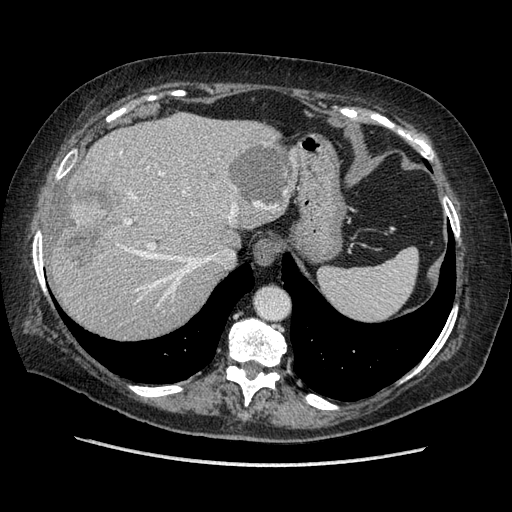
Liver; Computed tomography; 512x512

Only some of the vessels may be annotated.
The liver tumor is at 56, 175, 127, 272. 6 hepatic vessel regions are bounded by 160, 172, 161, 173; 131, 243, 212, 289; 130, 195, 135, 197; 128, 219, 131, 223; 156, 283, 158, 284; 228, 208, 234, 221.